240x240
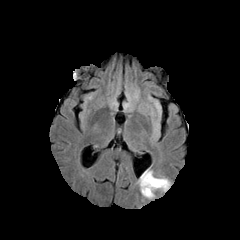
FLAIR MR.
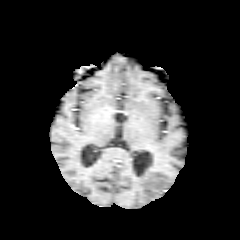
Same slice, T1-weighted MR.
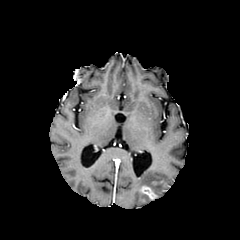
Post-contrast T1-weighted MRI of the same slice.
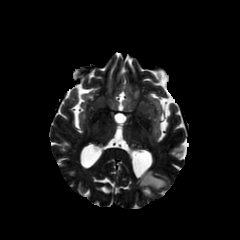
Same slice, T2-weighted magnetic resonance.
<segmentation>
  <edema><box>137,168,171,198</box></edema>
  <enhancing_tumor><box>141,186,155,198</box></enhancing_tumor>
  <non-enhancing_tumor_core><box>151,180,165,185</box></non-enhancing_tumor_core>
</segmentation>